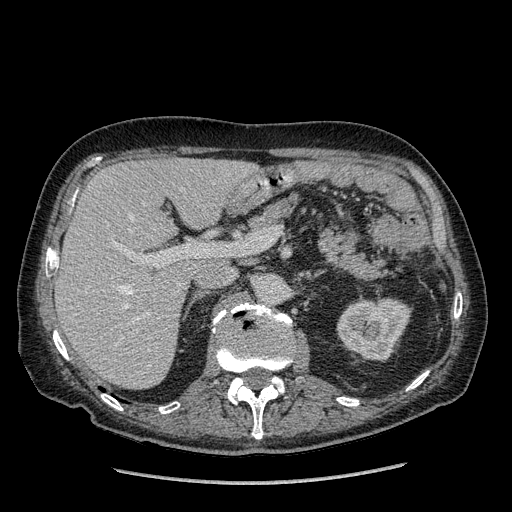 CT image

The liver appears at 55 158 257 389. The kidney is bounded by 337 299 410 360.